Abdomen; CT slice; Slice index 69 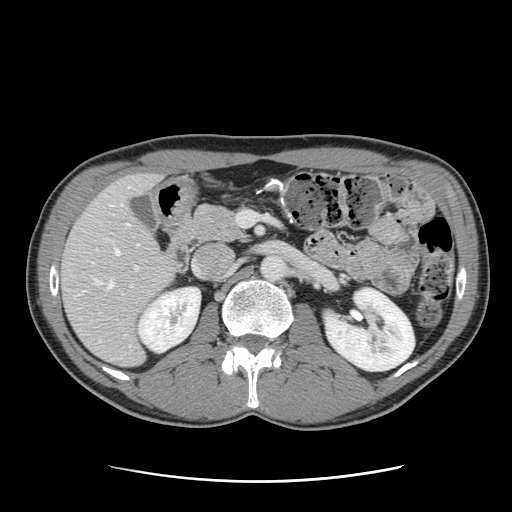
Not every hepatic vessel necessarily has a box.
11 hepatic vessel regions appear at region(106, 281, 113, 287); region(135, 267, 136, 269); region(137, 244, 138, 245); region(115, 249, 119, 254); region(130, 285, 131, 286); region(126, 224, 128, 225); region(78, 290, 83, 294); region(128, 186, 129, 187); region(94, 280, 101, 283); region(92, 262, 93, 263); region(120, 204, 122, 205).